Field of view 374x374 mm, Image size 512x512, CT slice

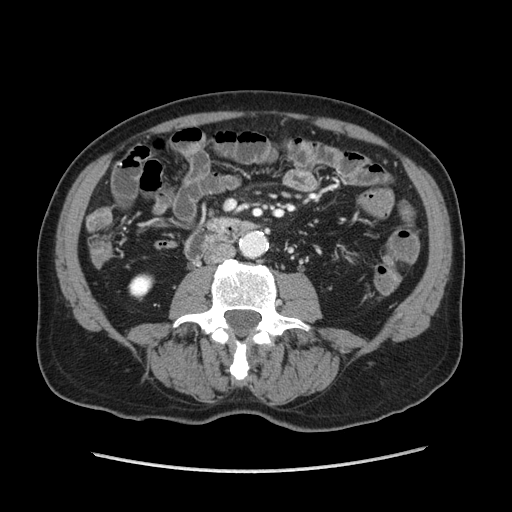

Findings:
• pancreas: box=[213, 219, 233, 224]